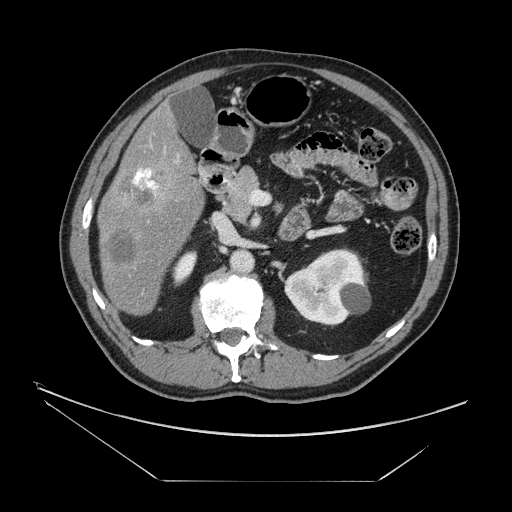
CT scan slice, 512x512

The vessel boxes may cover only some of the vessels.
Segmented structures:
- liver tumor: (118, 166, 166, 207), (110, 233, 138, 265)